Slice index 120, Image width 240 mm, Brain, 240x240
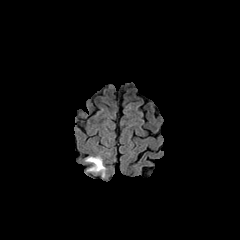
FLAIR magnetic resonance.
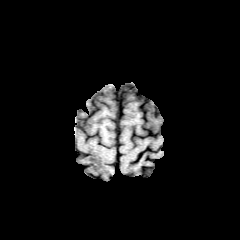
Same slice, T1-weighted MR.
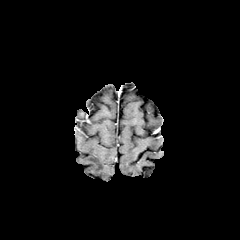
Post-contrast T1-weighted MR of the same slice.
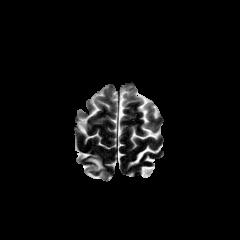
T2-weighted MRI.
Edema — bbox=[85, 154, 106, 177].